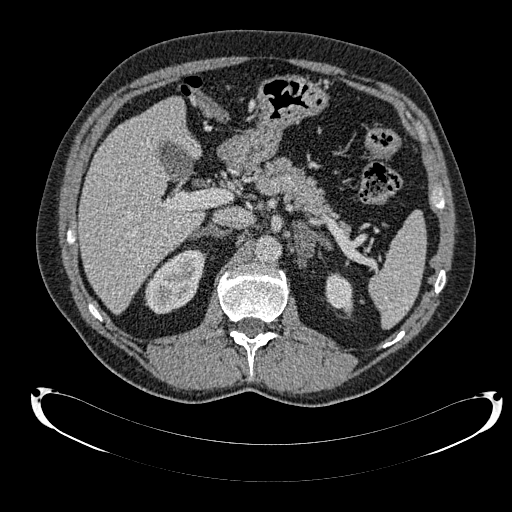
CT image
<segmentation>
  <liver>(x1=79, y1=97, x2=203, y2=312)</liver>
  <kidney>(x1=326, y1=275, x2=351, y2=311), (x1=146, y1=250, x2=204, y2=313)</kidney>
</segmentation>